240x240. Slice 58/155.
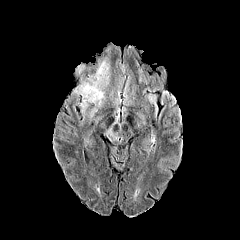
FLAIR MR.
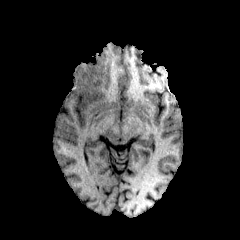
T1-weighted MRI of the same slice.
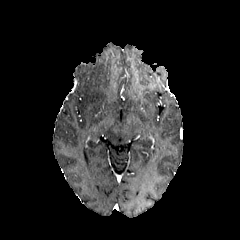
Post-contrast T1-weighted MR of the same slice.
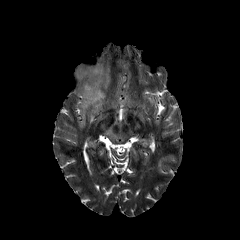
Same slice, T2-weighted magnetic resonance.
The edema appears at box=[75, 66, 109, 108].